FLAIR MR.
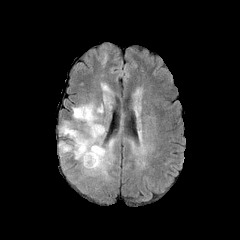
T1-weighted magnetic resonance.
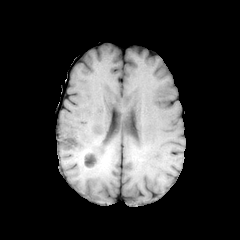
Post-contrast T1-weighted MRI.
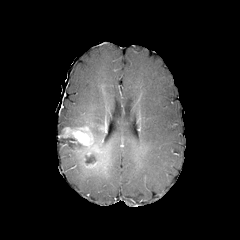
T2-weighted magnetic resonance.
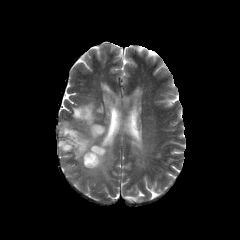
The enhancing tumor appears at 64 127 93 154. The edema lies within 58 82 115 178. 3 non-enhancing tumor core regions are bounded by 84 130 93 140, 60 129 74 140, 59 139 109 168.